Image width 240 mm; Head
FLAIR magnetic resonance.
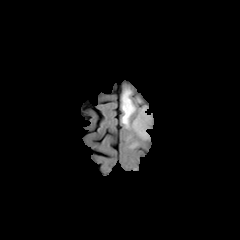
T1-weighted MR image.
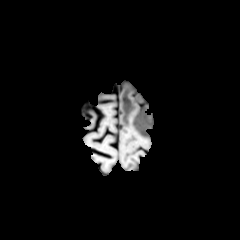
Post-contrast T1-weighted MR image.
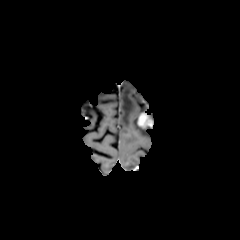
T2-weighted MR.
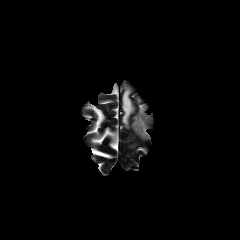
Segmented structures:
- edema: (121,87,135,128), (132,112,148,138)
- enhancing tumor: (137,112,152,128)